Slice 45 of 155, Field of view 240x240 mm
FLAIR MR.
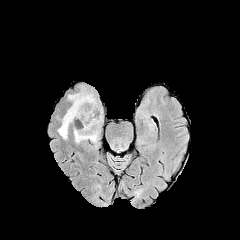
T1-weighted magnetic resonance.
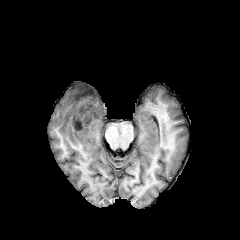
Post-contrast T1-weighted MR.
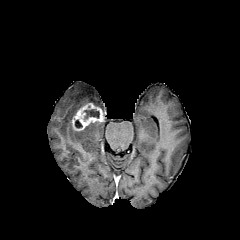
T2-weighted MR image.
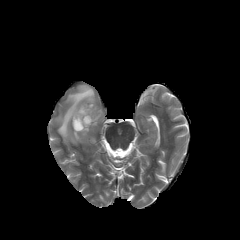
The enhancing tumor lies within [72,103,102,130]. 2 edema regions are bounded by [58,86,96,139], [73,129,98,143]. 2 non-enhancing tumor core regions are bounded by [74,120,82,128], [84,109,99,119].